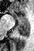 MRI

- posterior hippocampus: [16, 23, 29, 37]
- anterior hippocampus: [11, 11, 13, 12], [12, 14, 14, 16], [16, 15, 28, 23]